FLAIR MR.
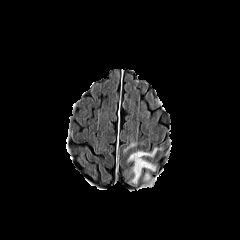
T1-weighted MR.
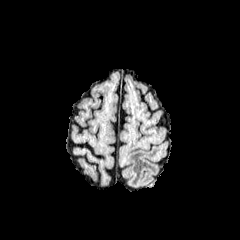
Post-contrast T1-weighted MRI.
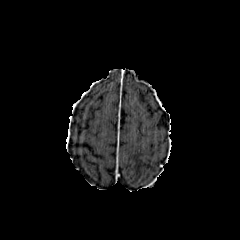
T2-weighted MR.
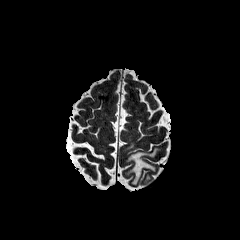
Image size 240x240
Edema = box(143, 173, 150, 182); box(128, 148, 161, 184).